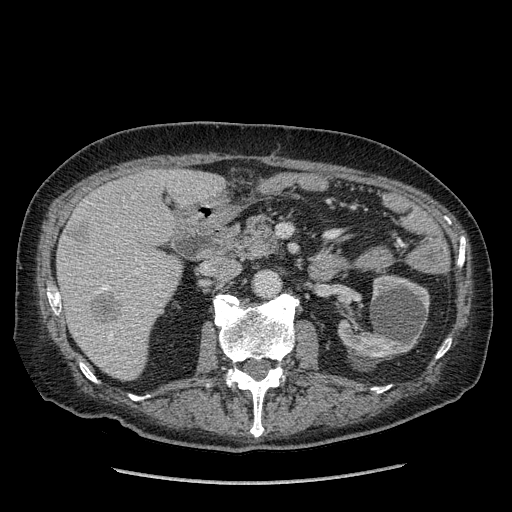

CT image. Liver. 512x512 px. The liver is at (left=57, top=169, right=224, bottom=380). 2 hepatic lesion regions appear at (left=90, top=290, right=121, bottom=323), (left=68, top=223, right=88, bottom=241). 3 kidney regions are located at (left=372, top=275, right=429, bottom=311), (left=347, top=310, right=355, bottom=323), (left=338, top=320, right=417, bottom=357).